Slice index 501, Abdomen, 512x512 px, CT
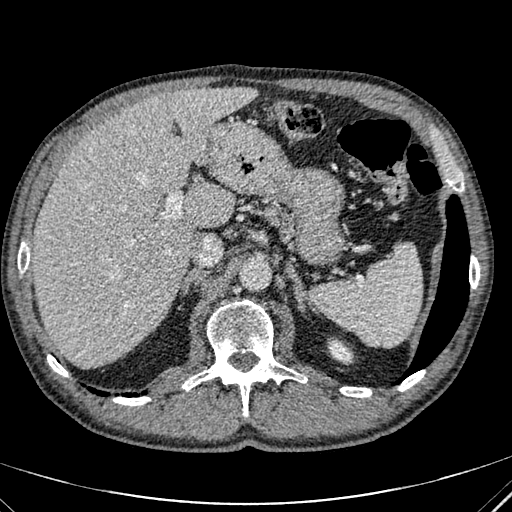 Liver: bounding box box=[34, 87, 256, 366].
Focal liver lesion: bounding box box=[161, 93, 172, 105].
Kidney: bounding box box=[330, 343, 350, 360].